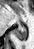
MR image. Hippocampus. Posterior hippocampus at <bbox>14, 26, 26, 40</bbox>.